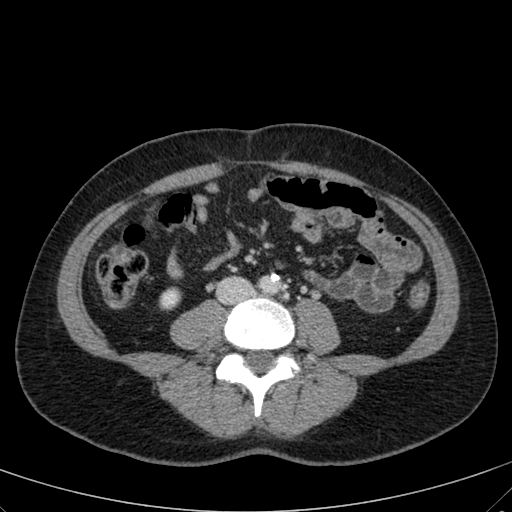 Abdomen | CT | Image size 512x512
Segmented structures:
• kidney: {"x1": 163, "y1": 291, "x2": 176, "y2": 306}